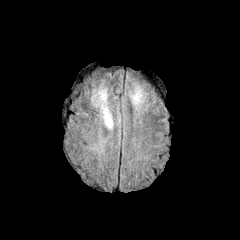
FLAIR MR image.
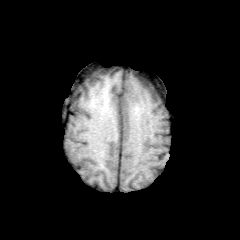
Same slice, T1-weighted magnetic resonance.
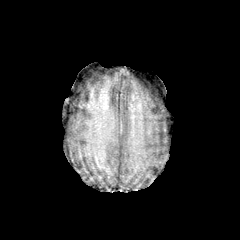
Post-contrast T1-weighted MRI.
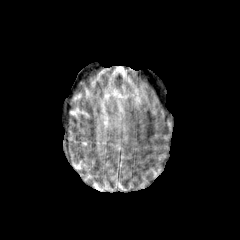
T2-weighted MR image.
Brain
Findings:
* edema: <bbox>100, 91, 112, 128</bbox>, <bbox>131, 89, 141, 103</bbox>